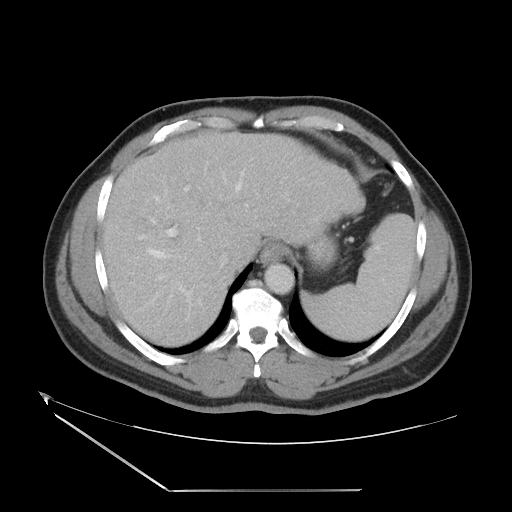

Computed tomography
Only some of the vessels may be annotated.
Findings:
• hepatic vessel (top 15 of 17): (left=167, top=206, right=169, bottom=208), (left=147, top=249, right=170, bottom=257), (left=180, top=287, right=192, bottom=306), (left=222, top=172, right=226, bottom=182), (left=236, top=183, right=241, bottom=190), (left=138, top=235, right=145, bottom=239), (left=240, top=170, right=244, bottom=175), (left=151, top=293, right=158, bottom=304), (left=155, top=196, right=159, bottom=201), (left=184, top=187, right=187, bottom=190), (left=156, top=273, right=169, bottom=279), (left=220, top=256, right=225, bottom=267), (left=151, top=218, right=155, bottom=223), (left=177, top=282, right=180, bottom=284), (left=166, top=228, right=175, bottom=235)